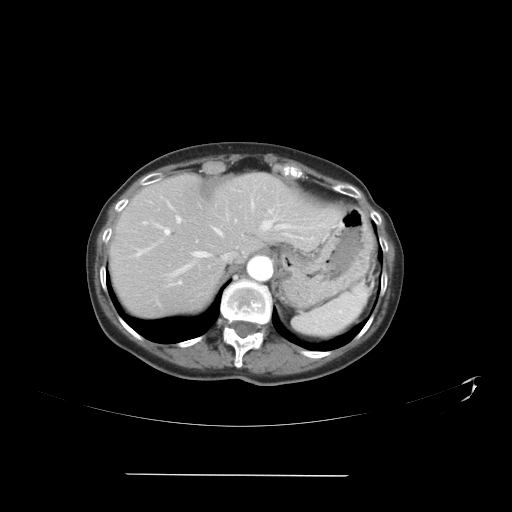
CT slice.

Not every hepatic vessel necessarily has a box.
Hepatic vessel = left=196, top=240, right=198, bottom=242; left=261, top=218, right=276, bottom=230; left=284, top=233, right=293, bottom=237; left=155, top=223, right=169, bottom=234; left=278, top=224, right=293, bottom=228; left=297, top=227, right=303, bottom=228; left=268, top=209, right=272, bottom=213; left=135, top=248, right=148, bottom=256; left=251, top=201, right=253, bottom=206; left=167, top=202, right=172, bottom=208; left=176, top=217, right=181, bottom=222; left=235, top=219, right=236, bottom=220; left=194, top=252, right=206, bottom=257; left=170, top=281, right=181, bottom=285; left=214, top=228, right=222, bottom=235.